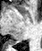 Hippocampus, MRI

{"posterior_hippocampus": ["box=[6, 40, 14, 43]"]}